Image size 512x512 | Slice 91/135 | CT
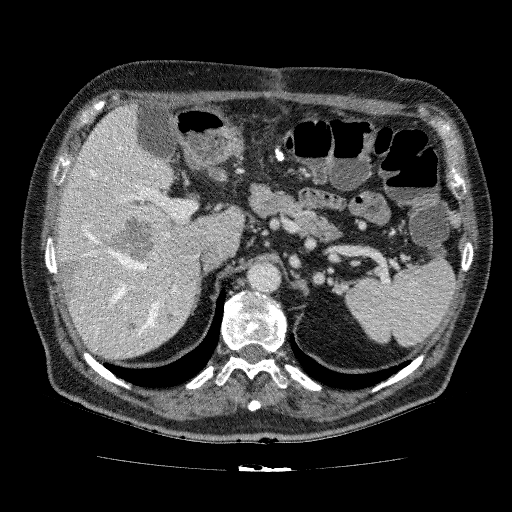 <segmentation>
  <liver>box(56, 102, 244, 359)</liver>
  <focal_liver_lesion>box(89, 243, 102, 251); box(122, 316, 140, 333); box(71, 241, 78, 249); box(57, 256, 85, 302); box(89, 212, 158, 261); box(163, 311, 176, 324)</focal_liver_lesion>
</segmentation>